CT 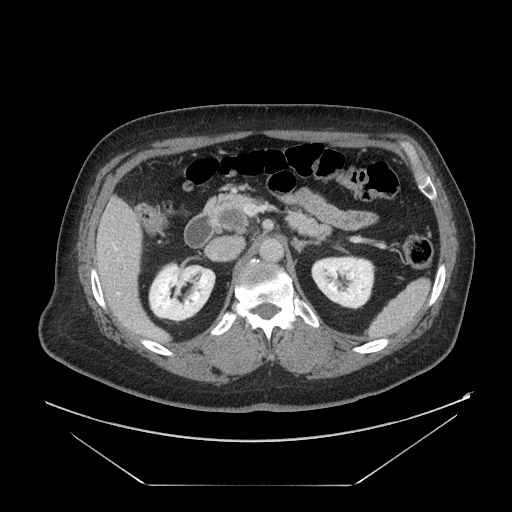 2 pancreas regions appear at l=208, t=195, r=267, b=229; l=286, t=210, r=331, b=240. The pancreatic tumor is located at l=219, t=208, r=244, b=227.